FLAIR magnetic resonance.
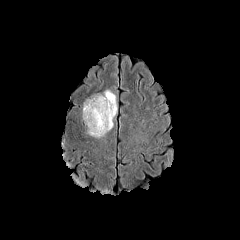
T1-weighted MRI.
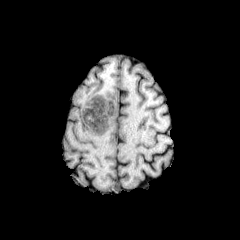
Post-contrast T1-weighted MR image.
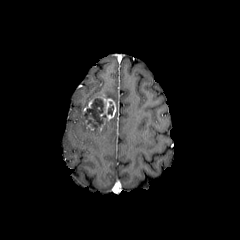
T2-weighted MRI.
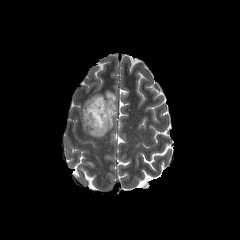
Enhancing tumor = (left=96, top=95, right=115, bottom=120).
Edema = (left=87, top=118, right=113, bottom=137), (left=105, top=90, right=115, bottom=104).
Non-enhancing tumor core = (left=83, top=94, right=107, bottom=130), (left=107, top=104, right=113, bottom=115).